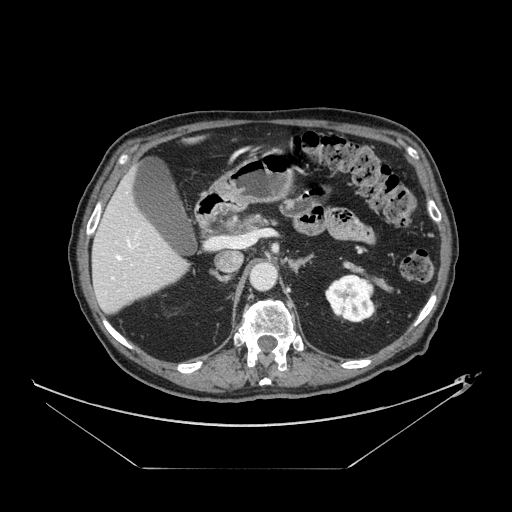 CT; Abdomen

The pancreas appears at l=223, t=216, r=267, b=235.